Brain
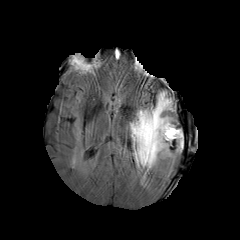
FLAIR MR.
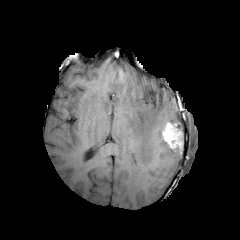
T1-weighted MR image.
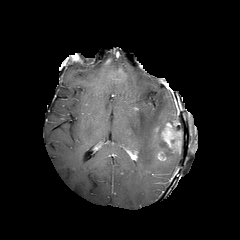
Same slice, post-contrast T1-weighted MR.
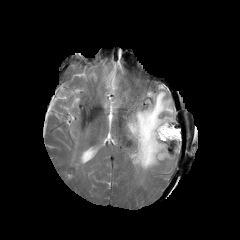
Same slice, T2-weighted MRI.
The non-enhancing tumor core lies within [165, 138, 180, 151]. The edema lies within [127, 91, 182, 173]. The enhancing tumor is located at [160, 123, 180, 143].